FLAIR MR.
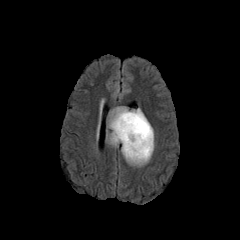
T1-weighted MR image.
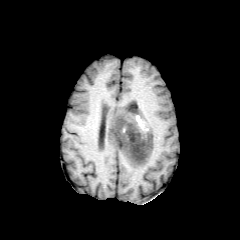
Post-contrast T1-weighted MR.
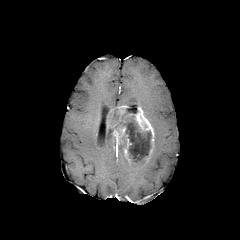
T2-weighted MR image.
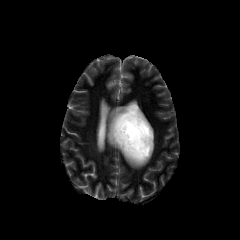
Head
Findings:
* non-enhancing tumor core: l=106, t=107, r=152, b=163; l=118, t=136, r=126, b=153
* edema: l=122, t=135, r=155, b=167
* enhancing tumor: l=134, t=107, r=154, b=145; l=113, t=127, r=131, b=161; l=117, t=106, r=128, b=115